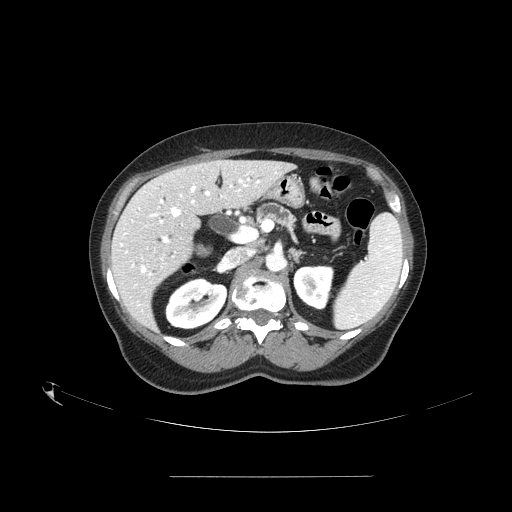

CT slice | 512x512

{"pancreas": ["l=256, t=203, r=296, b=230"]}